Head
FLAIR MRI.
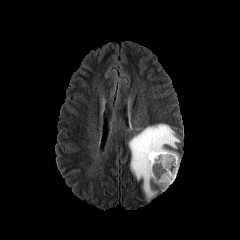
T1-weighted MR.
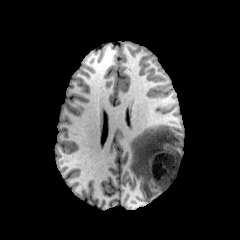
Post-contrast T1-weighted MRI.
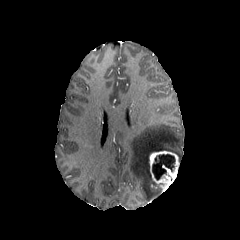
T2-weighted MR.
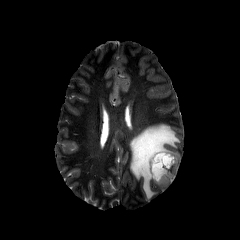
enhancing_tumor:
  - <box>148,151,179,192</box>
edema:
  - <box>129,123,180,201</box>
non-enhancing_tumor_core:
  - <box>152,154,175,180</box>
  - <box>151,181,161,193</box>